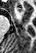 Medial temporal lobe, Magnetic resonance

Anterior hippocampus = [x1=17, y1=7, x2=21, y2=12].